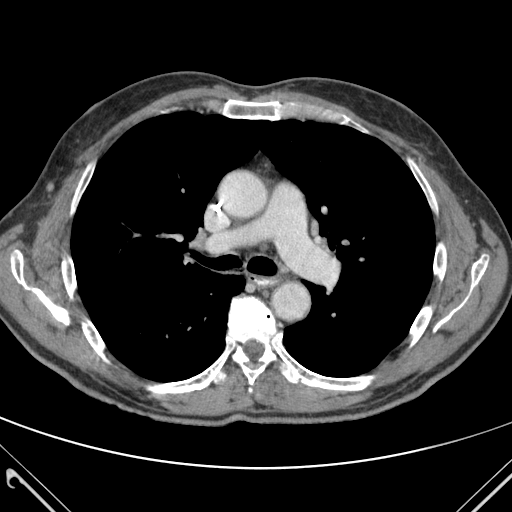

Image size 512x512. Chest. CT. 11 bone regions are bounded by box=[82, 321, 106, 360]; box=[433, 244, 446, 279]; box=[71, 165, 92, 213]; box=[433, 255, 488, 331]; box=[216, 99, 299, 120]; box=[410, 307, 431, 345]; box=[313, 108, 355, 124]; box=[409, 160, 437, 209]; box=[11, 250, 69, 324]; box=[148, 297, 372, 393]; box=[62, 259, 76, 297]. The lung appears at box=[71, 111, 435, 381].